Computed tomography.

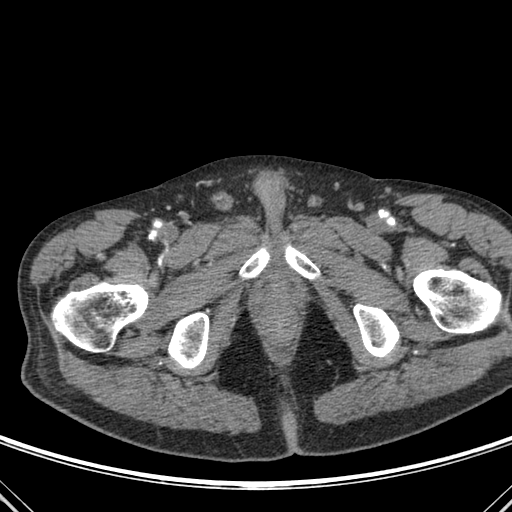 • bone: l=283, t=244, r=320, b=279; l=168, t=312, r=208, b=368; l=239, t=247, r=273, b=278; l=353, t=304, r=399, b=357; l=52, t=282, r=150, b=352; l=413, t=269, r=502, b=333